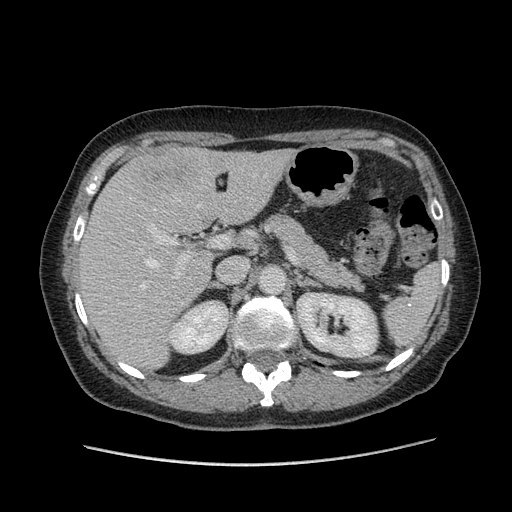 CT scan slice; Abdomen
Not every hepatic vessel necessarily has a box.
Findings:
• hepatic vessel: box=[179, 254, 186, 267]; box=[209, 233, 233, 249]; box=[150, 226, 175, 244]; box=[242, 231, 253, 235]; box=[248, 242, 253, 246]; box=[214, 228, 215, 231]; box=[173, 276, 176, 278]
• liver tumor: box=[133, 152, 205, 190]